Liver, CT
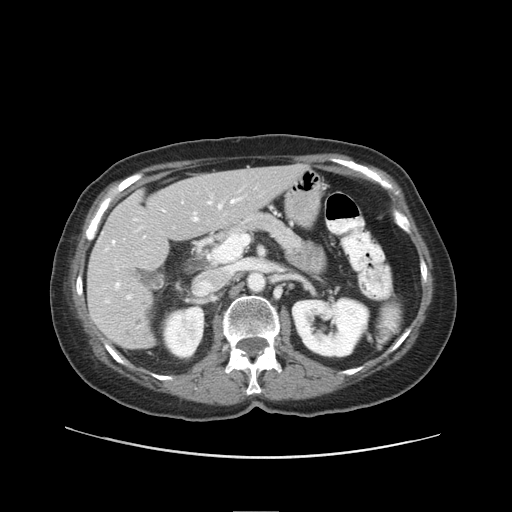

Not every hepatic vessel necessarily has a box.
Hepatic vessel: bbox(208, 202, 211, 204); bbox(218, 204, 222, 208); bbox(116, 283, 119, 288); bbox(193, 213, 198, 221); bbox(112, 241, 114, 244); bbox(106, 249, 107, 251); bbox(127, 295, 130, 299); bbox(232, 198, 241, 203).